Head. 240x240. Field of view 240x240 mm.
FLAIR MRI.
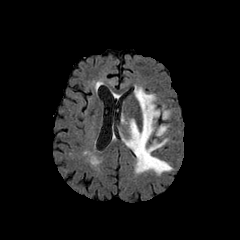
T1-weighted MR image.
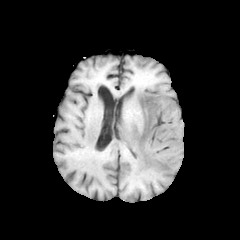
Post-contrast T1-weighted MR.
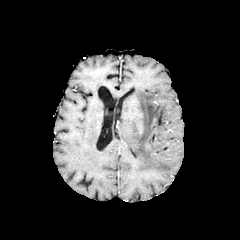
T2-weighted MR.
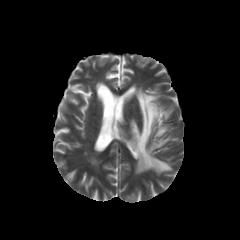
Segmented structures:
- edema: 120:85:173:174